Slice index 7
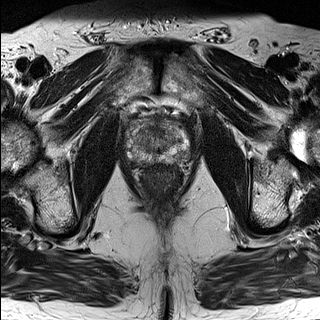
T2-weighted MR image.
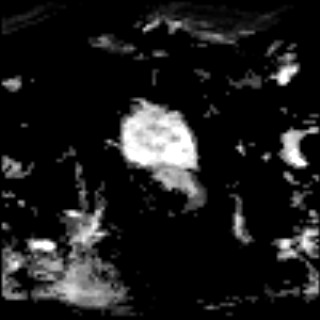
ADC MR image of the same slice.
The prostate peripheral zone lies within 124,119,193,167. The prostate transition zone is located at 131,118,181,152.